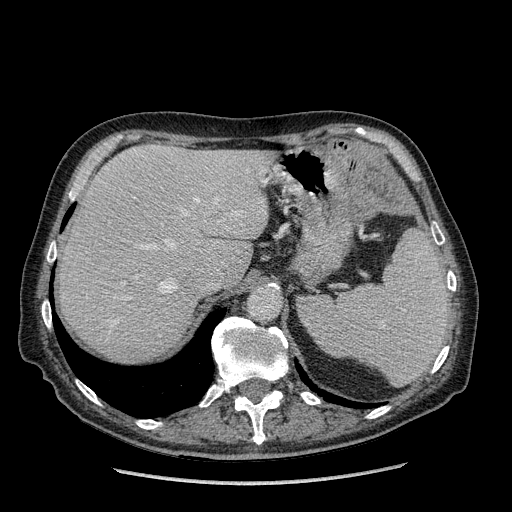
Computed tomography
Liver: bbox(59, 145, 274, 363).